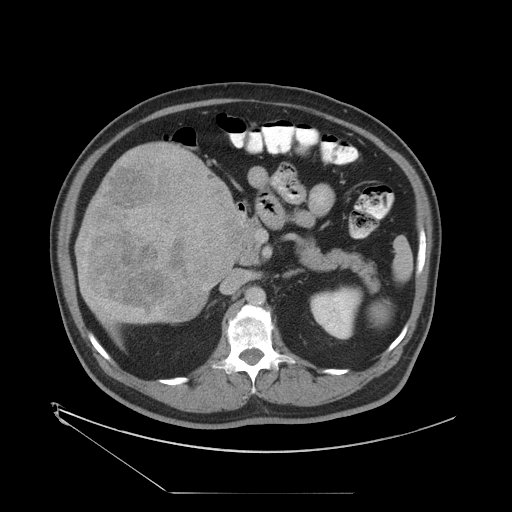 CT scan slice | 512x512
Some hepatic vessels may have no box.
Hepatic vessel: bounding box {"x1": 97, "y1": 296, "x2": 114, "y2": 311}, {"x1": 118, "y1": 305, "x2": 123, "y2": 311}, {"x1": 151, "y1": 316, "x2": 156, "y2": 317}, {"x1": 132, "y1": 310, "x2": 140, "y2": 319}, {"x1": 202, "y1": 172, "x2": 206, "y2": 173}, {"x1": 112, "y1": 313, "x2": 119, "y2": 317}, {"x1": 129, "y1": 318, "x2": 131, "y2": 319}.
Liver tumor: bounding box {"x1": 84, "y1": 159, "x2": 252, "y2": 322}.